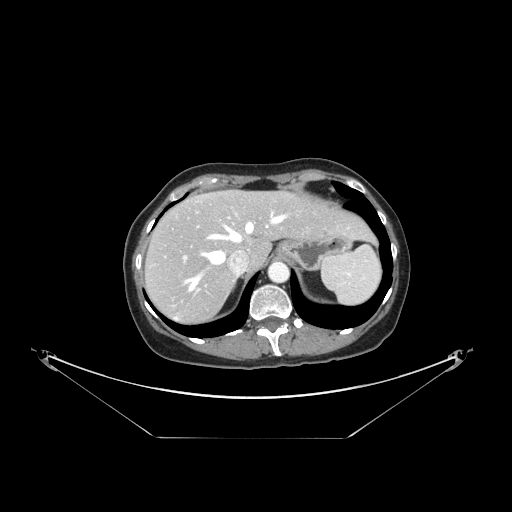

CT image | Liver | 512x512
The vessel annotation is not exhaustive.
<segmentation>
  <hepatic_vessel>208,235,221,238; 273,216,283,221; 226,228,240,240; 246,223,252,232</hepatic_vessel>
</segmentation>